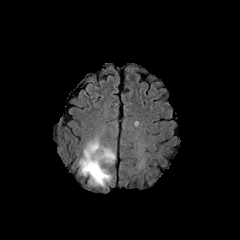
FLAIR MR.
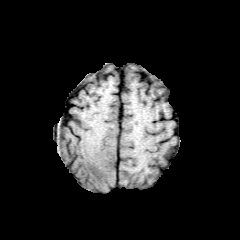
T1-weighted MR image of the same slice.
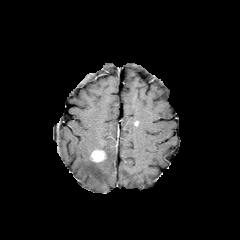
Post-contrast T1-weighted MRI of the same slice.
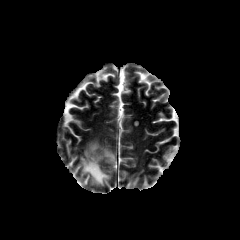
Same slice, T2-weighted MRI.
Brain
The edema is at [77,137,115,187]. The enhancing tumor is bounded by [90,150,106,162].